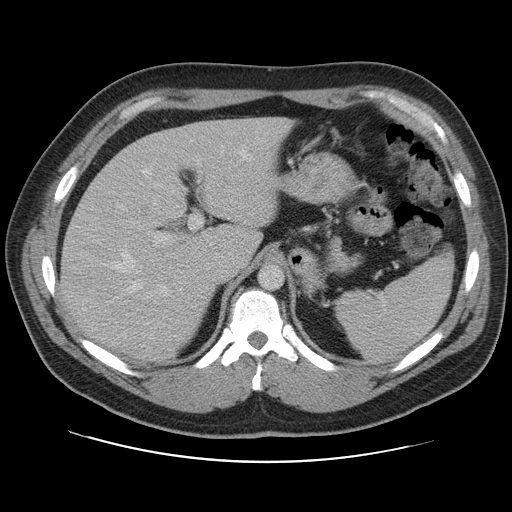

512x512 px, Abdomen, Computed tomography
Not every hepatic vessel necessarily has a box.
{
  "partial": true,
  "hepatic_vessel": {
    "n_total": 21,
    "boxes": [
      "l=206, t=187, r=208, b=189",
      "l=247, t=250, r=250, b=252",
      "l=147, t=231, r=171, b=245",
      "l=144, t=322, r=149, b=324",
      "l=236, t=216, r=239, b=218",
      "l=263, t=204, r=271, b=214",
      "l=182, t=187, r=186, b=191",
      "l=121, t=249, r=133, b=267",
      "l=248, t=213, r=252, b=214",
      "l=197, t=180, r=200, b=182",
      "l=125, t=281, r=140, b=292",
      "l=150, t=220, r=161, b=225",
      "l=227, t=216, r=229, b=218",
      "l=188, t=214, r=203, b=229",
      "l=112, t=262, r=125, b=272"
    ]
  }
}